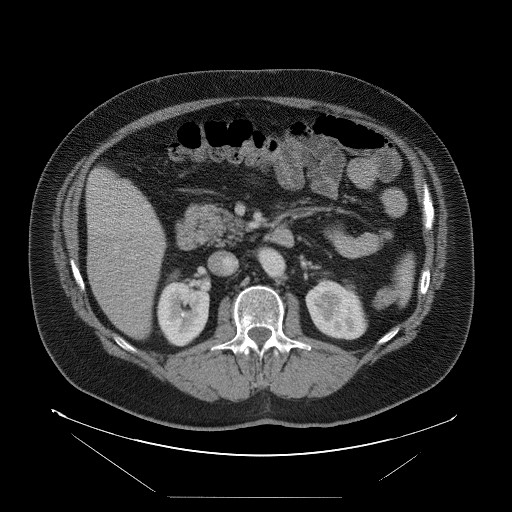 Liver, Computed tomography, 512x512

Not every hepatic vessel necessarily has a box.
Findings:
• hepatic vessel: 127:256:135:258, 153:271:155:272, 146:220:155:227, 105:218:112:223, 114:245:119:252, 154:260:158:261, 152:228:159:230